FLAIR MR.
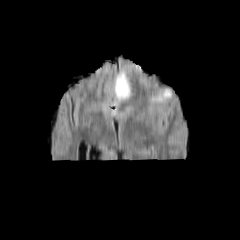
T1-weighted MR image.
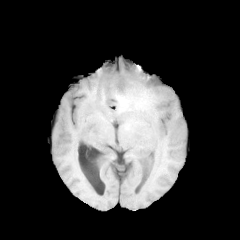
Post-contrast T1-weighted MR image.
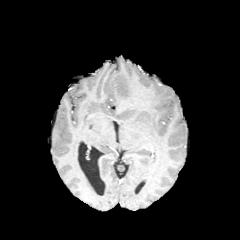
T2-weighted magnetic resonance.
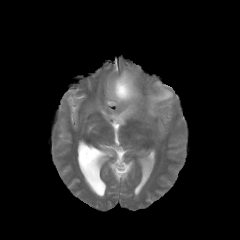
Head
Edema: 119 105 134 117, 107 70 172 111.